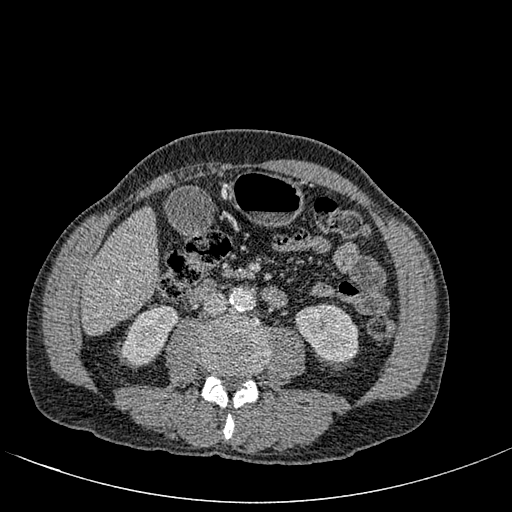

Computed tomography
Annotated regions:
* liver: [81, 206, 157, 332]
* kidney: [121, 305, 177, 364], [296, 304, 357, 362]